Field of view 36 mm wide, 1.00 mm slice spacing | 36x52 | MRI

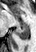
The posterior hippocampus appears at [16,23,28,40].